Brain; Field of view 240x240 mm
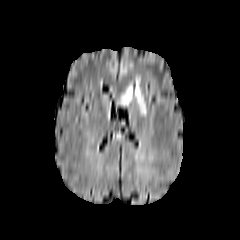
FLAIR magnetic resonance.
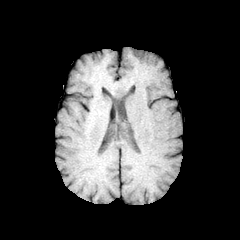
T1-weighted magnetic resonance.
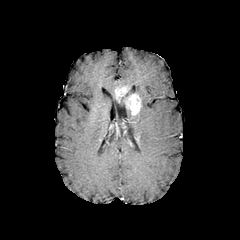
Same slice, post-contrast T1-weighted MR image.
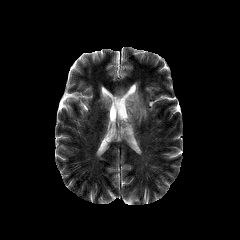
T2-weighted MRI of the same slice.
Enhancing tumor: bounding box l=116, t=88, r=140, b=114.
Edema: bounding box l=135, t=81, r=147, b=115.